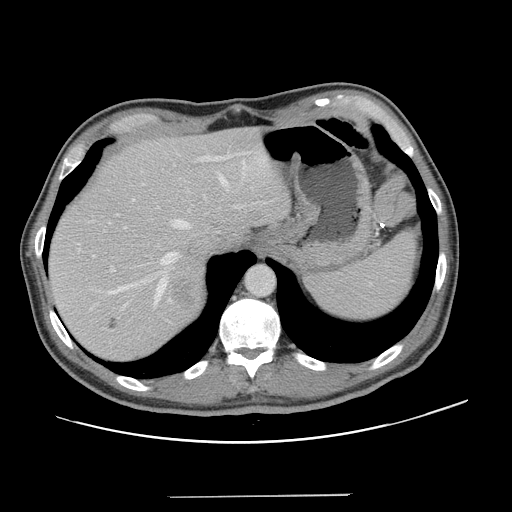
Image size 512x512, Abdomen, CT image

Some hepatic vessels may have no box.
Liver tumor — 169,281,200,310.
Hepatic vessel — 132,198,134,200; 154,276,166,305; 108,284,137,293; 92,255,95,257; 261,202,264,203; 78,243,79,251; 161,253,178,263; 144,279,150,282; 197,152,249,161; 168,299,169,301; 110,267,114,271; 171,219,188,228; 124,226,126,227; 235,205,245,208; 121,303,126,309.